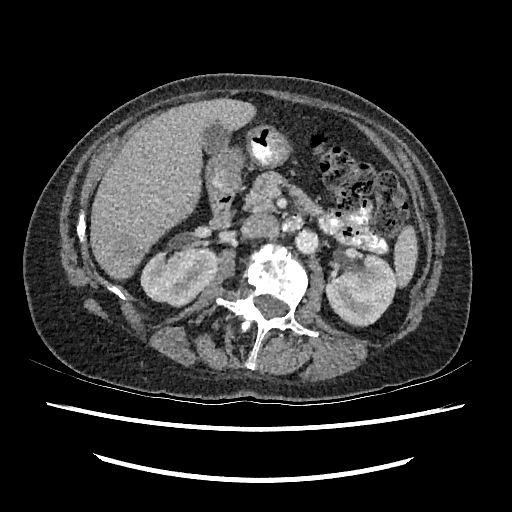
Image size 512x512, Liver, CT scan slice
<segmentation>
  <liver_lesion>[114,239,136,257]</liver_lesion>
  <liver>[91,98,255,279]</liver>
  <kidney>[141,248,218,305], [326,256,398,324]</kidney>
</segmentation>